FLAIR MRI.
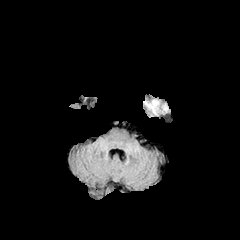
T1-weighted magnetic resonance.
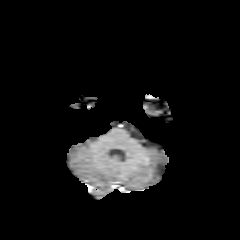
Post-contrast T1-weighted magnetic resonance.
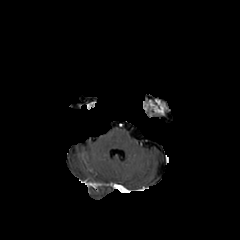
T2-weighted MR.
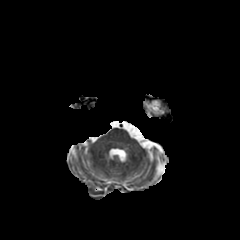
The enhancing tumor is bounded by box(147, 100, 164, 113).